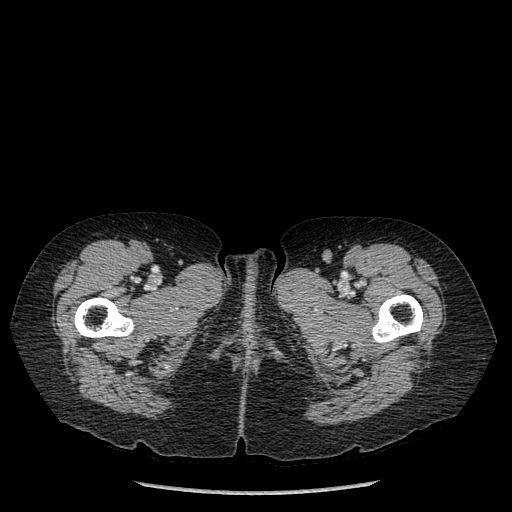
CT slice
bone: (left=371, top=293, right=423, bottom=343), (left=72, top=297, right=134, bottom=337)